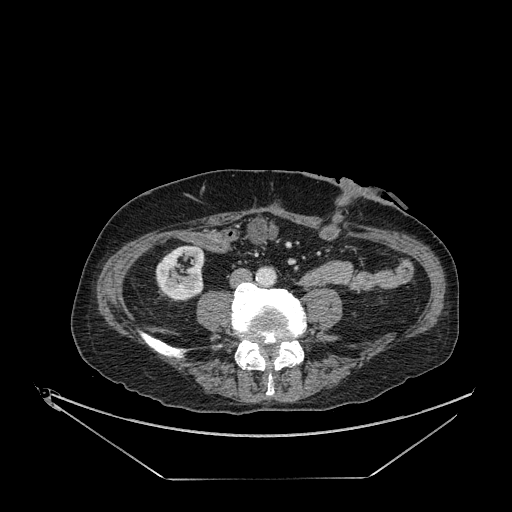

Abdomen; CT image
<segmentation>
  <kidney>156, 246, 203, 299</kidney>
</segmentation>